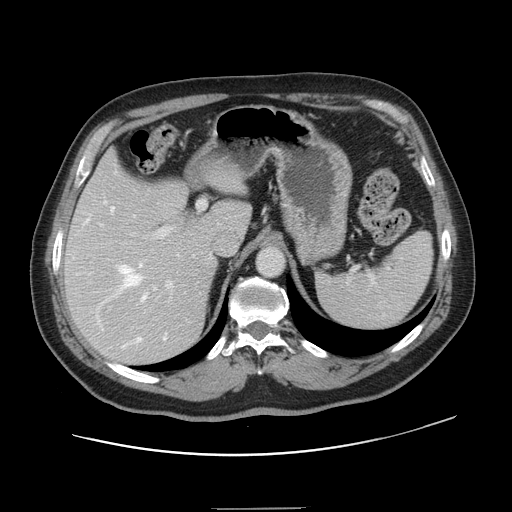
Computed tomography; 512x512 px; Liver
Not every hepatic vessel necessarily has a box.
Segmented structures:
• hepatic vessel: box(167, 282, 172, 287); box(96, 313, 101, 328); box(139, 264, 141, 267); box(111, 207, 113, 213); box(100, 224, 102, 225); box(153, 287, 155, 289); box(163, 333, 166, 339); box(103, 202, 106, 203); box(86, 217, 89, 222); box(115, 266, 141, 295); box(141, 293, 146, 300); box(122, 337, 141, 347); box(156, 228, 168, 236)